MRI. 37x50.
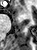
{"anterior_hippocampus": ["left=14, top=6, right=24, bottom=15"]}